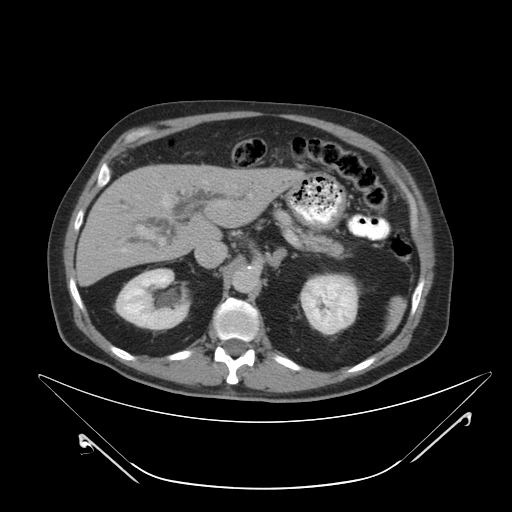 CT scan slice, 512x512 px

Pancreas at x1=298, y1=230, x2=341, y2=256.